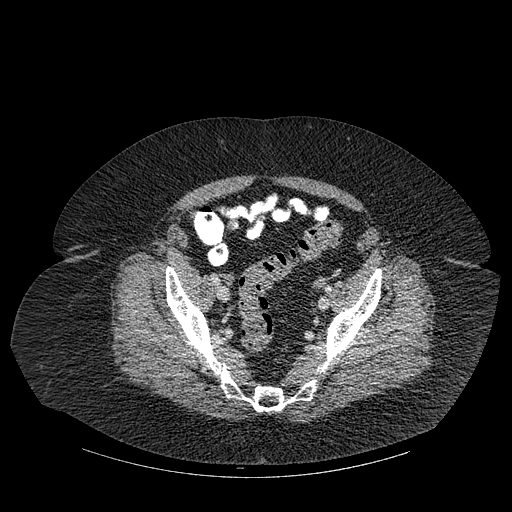 CT

Bone: bounding box left=315, top=269, right=381, bottom=373; left=222, top=249, right=227, bottom=259; left=166, top=266, right=316, bottom=411.